Abdomen, CT slice, Image size 512x512, Field of view 405 mm wide, 2.50 mm slice spacing
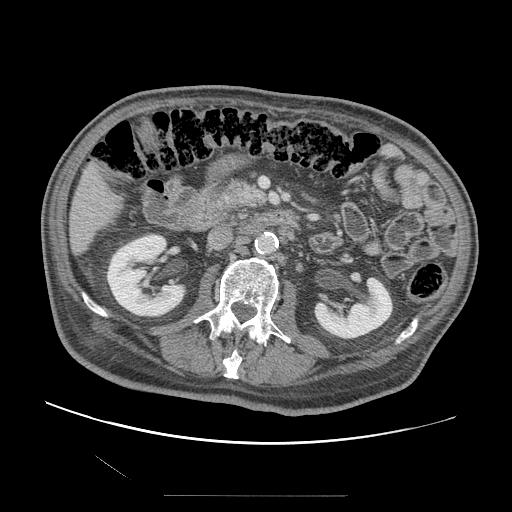
Segmented structures:
* pancreas: box=[216, 178, 268, 212]